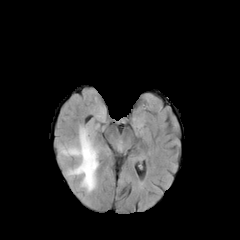
FLAIR MR image.
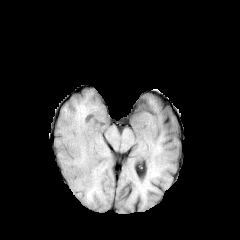
T1-weighted MRI.
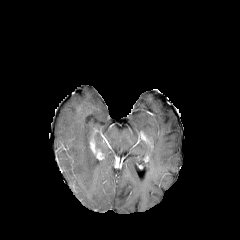
Same slice, post-contrast T1-weighted MR image.
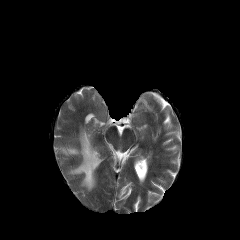
T2-weighted MRI of the same slice.
Brain
The edema appears at (left=60, top=128, right=98, bottom=191).